Slice 105 of 155. Brain. Field of view 240x240 mm.
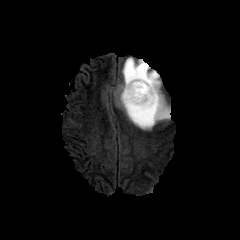
FLAIR MR.
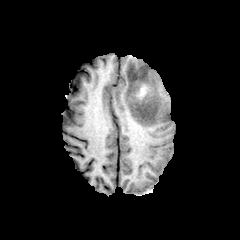
T1-weighted MRI.
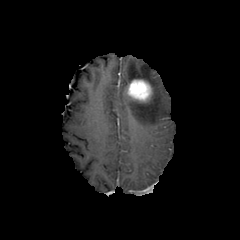
Same slice, post-contrast T1-weighted MR image.
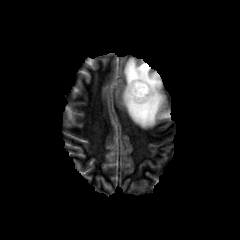
T2-weighted MR.
Enhancing tumor = rect(126, 79, 151, 101).
Edema = rect(120, 58, 169, 128).
Non-enhancing tumor core = rect(128, 99, 147, 105).